Abdomen | CT scan slice | Slice 433/455 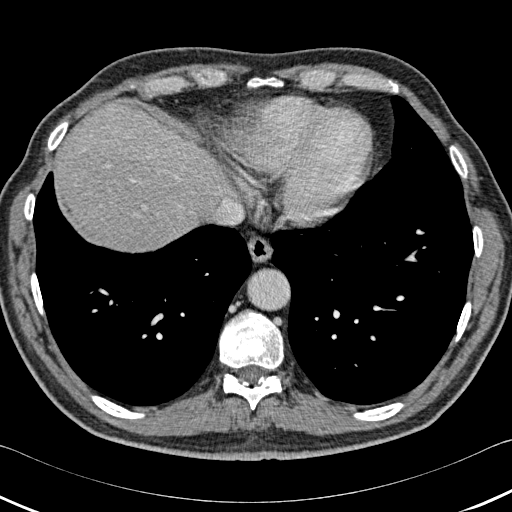
Lung = [x1=267, y1=95, x2=474, y2=404], [x1=33, y1=171, x2=253, y2=405].
Bone = [x1=450, y1=146, x2=467, y2=177], [x1=455, y1=302, x2=470, y2=341], [x1=24, y1=194, x2=34, y2=219], [x1=220, y1=312, x2=283, y2=368], [x1=223, y1=374, x2=281, y2=409], [x1=91, y1=396, x2=144, y2=418], [x1=473, y1=226, x2=482, y2=257], [x1=31, y1=273, x2=42, y2=314], [x1=48, y1=122, x2=67, y2=150], [x1=354, y1=403, x2=403, y2=420], [x1=247, y1=77, x2=282, y2=86].
Liver = [x1=54, y1=107, x2=214, y2=252].